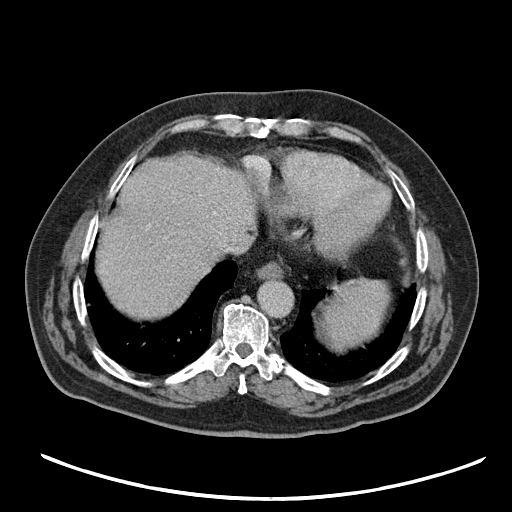

CT slice
The spleen appears at bbox=[324, 280, 390, 348].